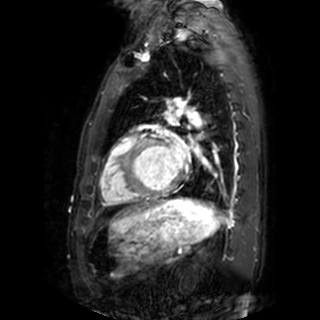

Heart. Magnetic resonance.
{"left_atrium": ["left=170, top=142, right=185, bottom=167"]}